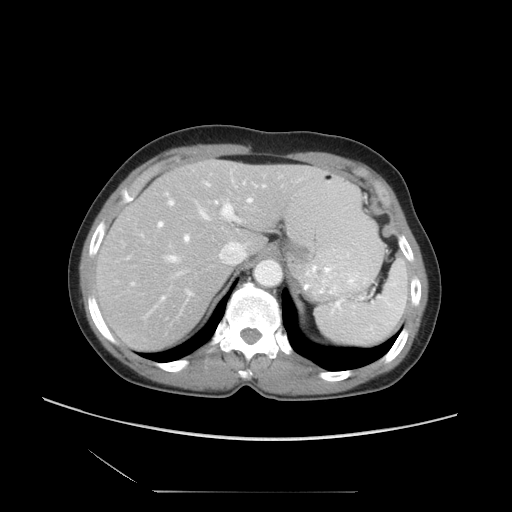

CT scan slice. 512x512 px.

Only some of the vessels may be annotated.
{
  "partial": true,
  "hepatic_vessel": {
    "n_total": 17,
    "boxes": [
      "x1=160 y1=297 x2=163 y2=299",
      "x1=183 y1=234 x2=188 y2=241",
      "x1=197 y1=204 x2=208 y2=218",
      "x1=203 y1=181 x2=209 y2=185",
      "x1=157 y1=222 x2=162 y2=226",
      "x1=131 y1=282 x2=133 y2=284",
      "x1=168 y1=198 x2=173 y2=204",
      "x1=166 y1=255 x2=177 y2=261",
      "x1=235 y1=242 x2=245 y2=249",
      "x1=230 y1=172 x2=233 y2=182",
      "x1=247 y1=198 x2=251 y2=202",
      "x1=215 y1=201 x2=240 y2=221",
      "x1=186 y1=291 x2=191 y2=295",
      "x1=219 y1=251 x2=221 y2=256",
      "x1=253 y1=184 x2=256 y2=186"
    ]
  }
}